Brain, Slice index 44
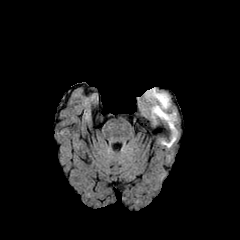
FLAIR MR.
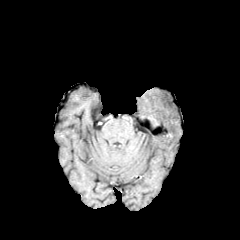
T1-weighted MR image of the same slice.
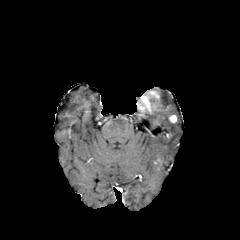
Post-contrast T1-weighted MRI of the same slice.
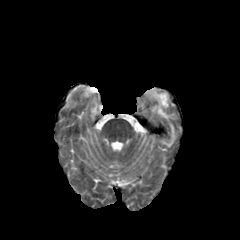
Same slice, T2-weighted MRI.
{"edema": ["153 92 177 147"], "enhancing_tumor": ["169 114 176 122", "138 90 161 114"]}